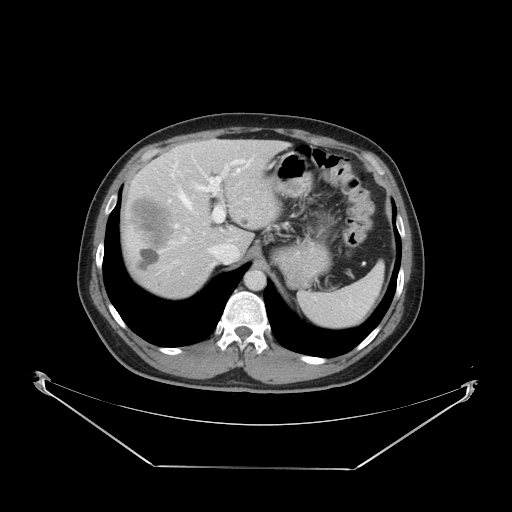 CT scan slice | Liver

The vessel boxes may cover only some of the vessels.
Findings:
- hepatic vessel: l=179, t=191, r=191, b=208; l=192, t=156, r=210, b=182; l=176, t=224, r=178, b=226; l=183, t=229, r=190, b=242; l=224, t=160, r=239, b=173; l=185, t=256, r=188, b=260; l=195, t=184, r=208, b=191
- liver tumor: l=130, t=197, r=173, b=246